Head; Field of view 240 mm wide, 1.00 mm slice spacing
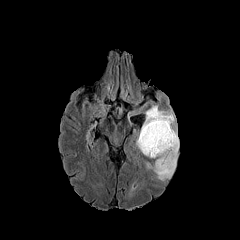
FLAIR MR image.
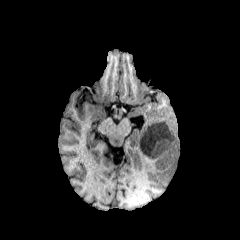
T1-weighted magnetic resonance.
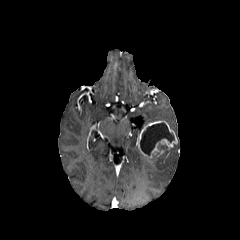
Post-contrast T1-weighted MR image of the same slice.
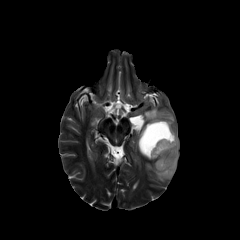
T2-weighted MRI of the same slice.
{
  "edema": [
    "141:104:179:181"
  ],
  "enhancing_tumor": [
    "135:120:177:158"
  ],
  "non-enhancing_tumor_core": [
    "140:123:174:155"
  ]
}